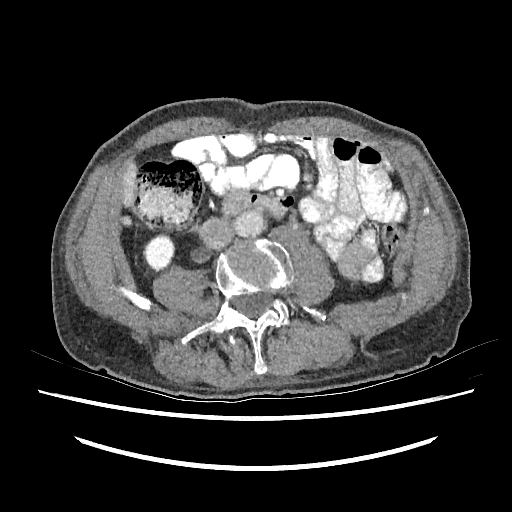

CT slice

The kidney is at <bbox>146, 237, 173, 269</bbox>. The liver appears at <bbox>123, 164, 135, 205</bbox>.